FLAIR MR image.
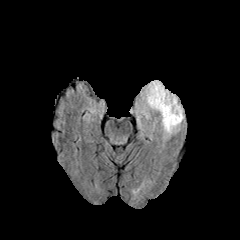
T1-weighted MR image.
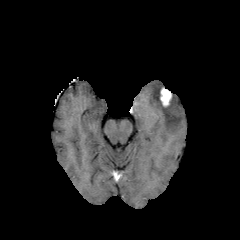
Post-contrast T1-weighted MRI.
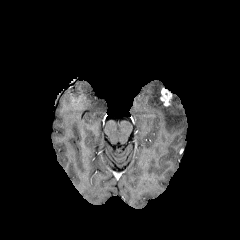
T2-weighted MR image.
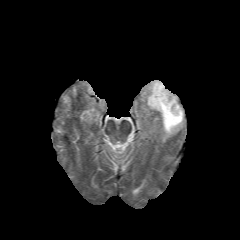
Head. 240x240.
Findings:
• enhancing tumor: x1=159 y1=87 x2=172 y2=106
• edema: x1=140 y1=80 x2=185 y2=140